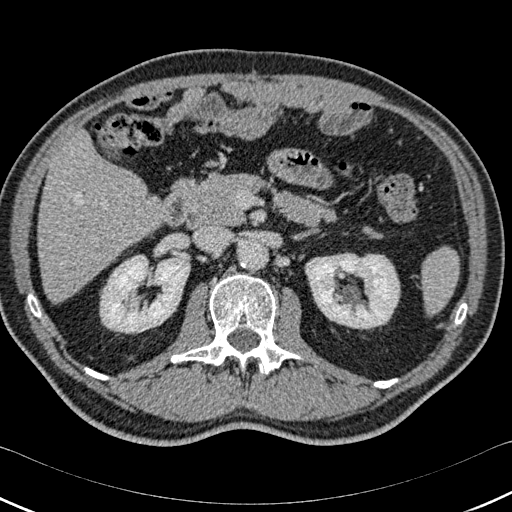 Abdomen, CT scan slice

5 bone regions appear at {"x1": 28, "y1": 295, "x2": 40, "y2": 316}, {"x1": 171, "y1": 274, "x2": 302, "y2": 374}, {"x1": 85, "y1": 368, "x2": 107, "y2": 379}, {"x1": 374, "y1": 379, "x2": 397, "y2": 387}, {"x1": 455, "y1": 303, "x2": 466, "y2": 323}. The liver is at {"x1": 38, "y1": 129, "x2": 163, "y2": 300}. 2 kidney regions are located at {"x1": 100, "y1": 255, "x2": 189, "y2": 332}, {"x1": 306, "y1": 254, "x2": 399, "y2": 327}.